FLAIR MR.
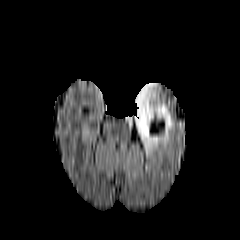
T1-weighted magnetic resonance.
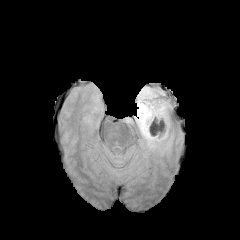
Post-contrast T1-weighted MR image.
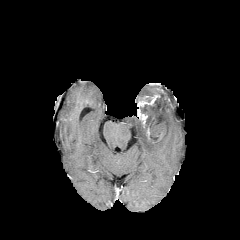
T2-weighted magnetic resonance.
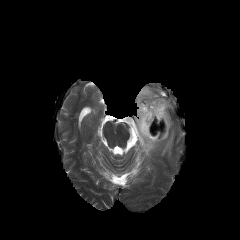
{
  "enhancing_tumor": [
    "(137, 95, 159, 126)"
  ],
  "edema": [
    "(126, 86, 173, 154)"
  ]
}